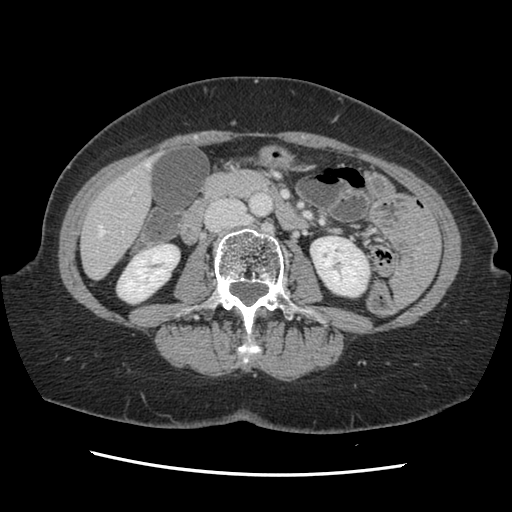

Abdomen | CT

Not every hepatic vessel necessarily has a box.
<segmentation>
  <hepatic_vessel>146 163 148 166, 98 225 105 235</hepatic_vessel>
</segmentation>